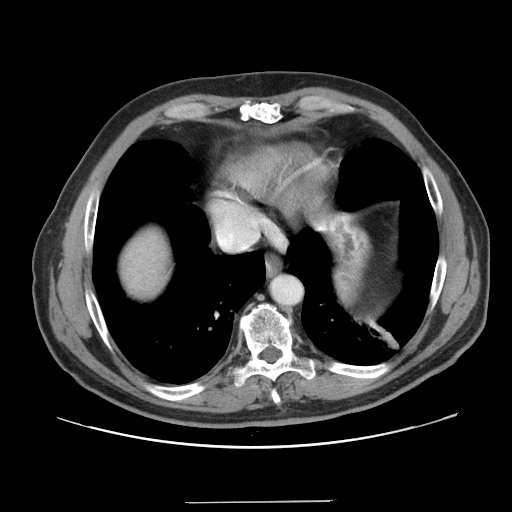 CT slice, Abdomen
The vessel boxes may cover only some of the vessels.
<segmentation>
  <hepatic_vessel>222 246 226 248, 218 220 257 249</hepatic_vessel>
</segmentation>